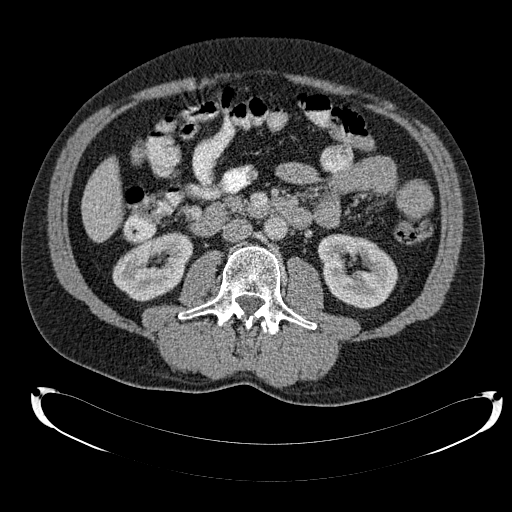
CT | Abdomen | 512x512
Kidney at x1=113, y1=234, x2=191, y2=300; x1=318, y1=234, x2=396, y2=307.
Liver at x1=82, y1=162, x2=121, y2=240.